240x240 px, Brain
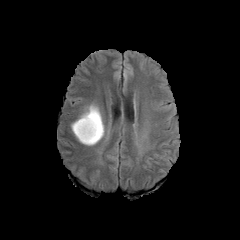
FLAIR MR.
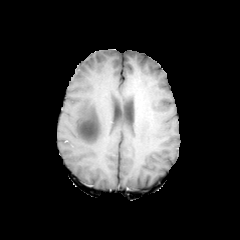
Same slice, T1-weighted MR.
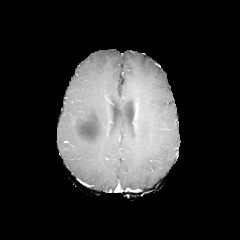
Post-contrast T1-weighted MR image of the same slice.
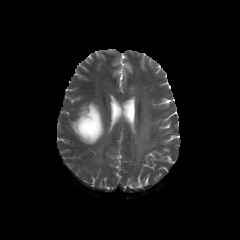
T2-weighted MR of the same slice.
Edema at region(71, 101, 107, 145).
Non-enhancing tumor core at region(81, 120, 97, 137).